Brain, 240x240, Image width 240 mm
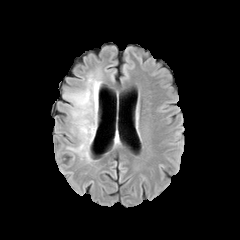
FLAIR magnetic resonance.
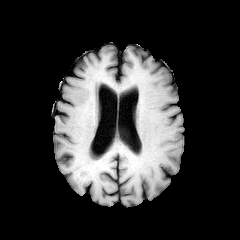
Same slice, T1-weighted MR.
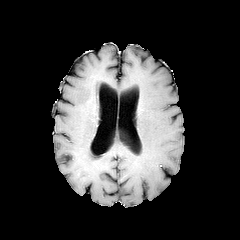
Post-contrast T1-weighted MRI.
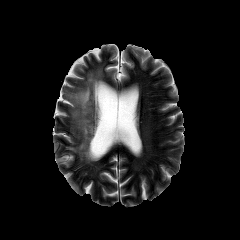
T2-weighted MRI.
The edema lies within (left=66, top=74, right=103, bottom=163).